FLAIR MR.
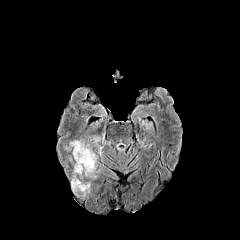
T1-weighted MR.
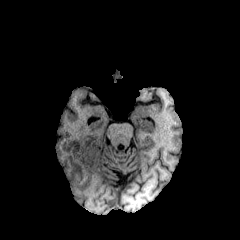
Post-contrast T1-weighted MR image.
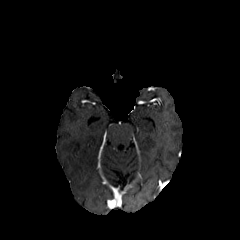
T2-weighted MR image.
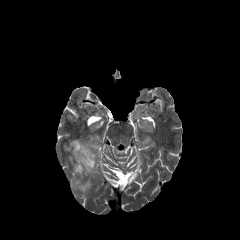
Head
edema: (left=66, top=139, right=98, bottom=192)